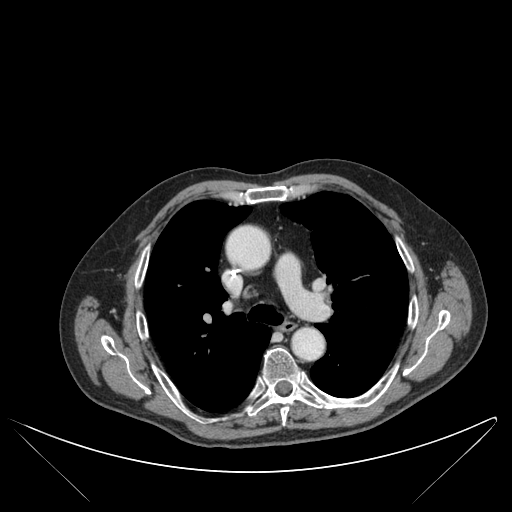 CT image; Chest
Lung: bounding box bbox(144, 200, 282, 412); bbox(280, 191, 408, 397).
Bone: bounding box bbox(152, 365, 193, 417); bbox(408, 297, 418, 326); bbox(101, 336, 150, 393); bbox(136, 312, 147, 338); bbox(245, 348, 397, 423); bbox(241, 186, 289, 203); bbox(135, 247, 148, 286); bbox(403, 310, 450, 375); bbox(397, 239, 412, 269).